FLAIR MRI.
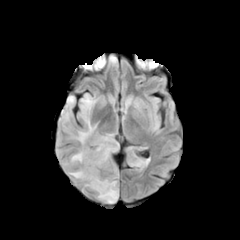
T1-weighted MRI.
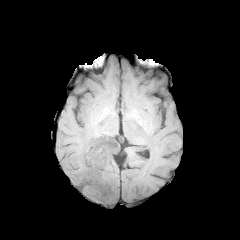
Post-contrast T1-weighted magnetic resonance.
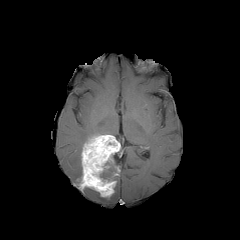
T2-weighted magnetic resonance.
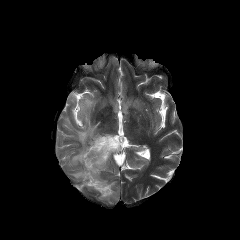
240x240
Non-enhancing tumor core at 84:134:101:146, 100:153:118:181.
Enhancing tumor at 79:135:119:197.
Edema at 62:149:81:165, 95:183:118:203, 106:166:115:177, 69:168:81:180, 60:93:98:145.